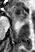

Medial temporal lobe | MRI | 35x52
The anterior hippocampus is bounded by (12,6,26,22).